Slice 60/100, CT scan slice
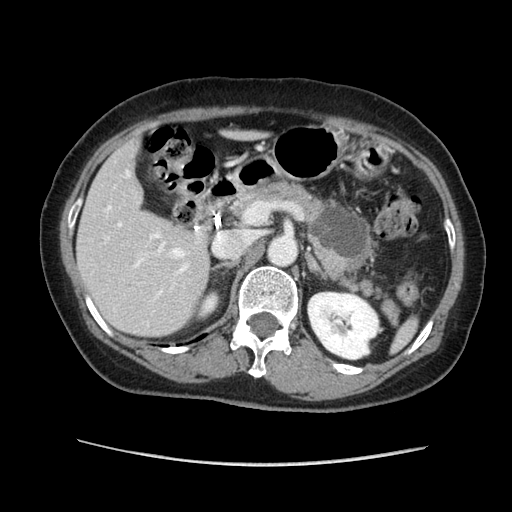
The pancreas is located at bbox=[228, 179, 400, 326]. The pancreatic tumor is located at bbox=[311, 204, 367, 259].